240x240 px | Slice 62/155
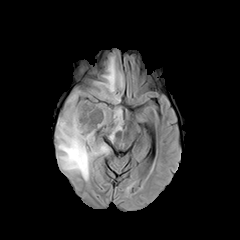
FLAIR MR.
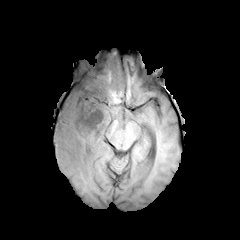
T1-weighted magnetic resonance.
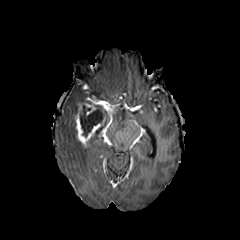
Post-contrast T1-weighted magnetic resonance.
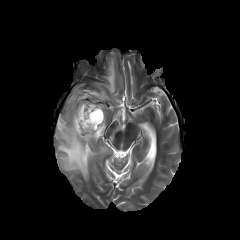
T2-weighted MRI.
{"edema": ["left=97, top=58, right=123, bottom=103", "left=56, top=93, right=109, bottom=180", "left=104, top=106, right=123, bottom=140"], "non-enhancing_tumor_core": ["left=76, top=93, right=111, bottom=136"], "enhancing_tumor": ["left=74, top=105, right=104, bottom=146", "left=84, top=99, right=109, bottom=115"]}